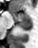
MR
Anterior hippocampus: bounding box rect(13, 13, 31, 21).
Posterior hippocampus: bounding box rect(18, 22, 31, 30).